CT slice | Slice 81 of 151
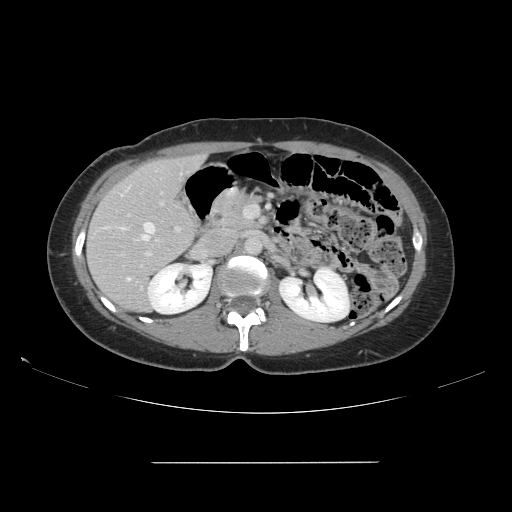 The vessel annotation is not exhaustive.
Hepatic vessel = x1=119 y1=227 x2=126 y2=230, x1=160 y1=202 x2=162 y2=204, x1=126 y1=185 x2=130 y2=190, x1=121 y1=254 x2=123 y2=255, x1=126 y1=278 x2=130 y2=280, x1=140 y1=287 x2=141 y2=289, x1=145 y1=252 x2=150 y2=255, x1=179 y1=171 x2=181 y2=178, x1=127 y1=214 x2=129 y2=215, x1=104 y1=226 x2=112 y2=229, x1=175 y1=227 x2=179 y2=231, x1=142 y1=222 x2=154 y2=240, x1=161 y1=192 x2=162 y2=194, x1=121 y1=194 x2=123 y2=196, x1=156 y1=239 x2=158 y2=240.